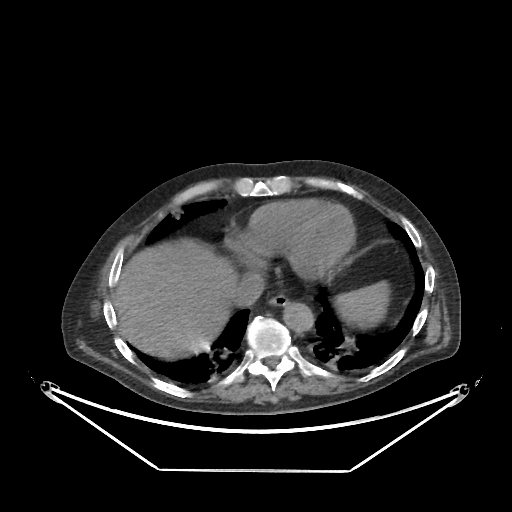

Abdomen; Computed tomography
Liver = {"x1": 110, "y1": 240, "x2": 236, "y2": 357}.